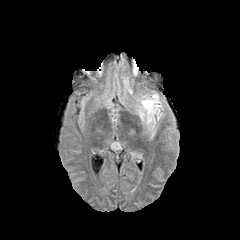
FLAIR MRI.
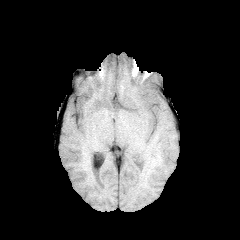
T1-weighted MR image.
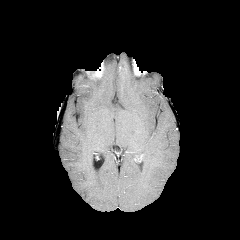
Post-contrast T1-weighted MR.
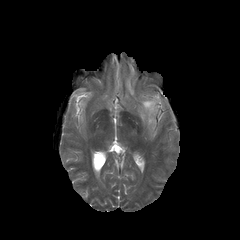
Same slice, T2-weighted MR.
240x240 px
Findings:
- edema: [x1=135, y1=92, x2=162, y2=127]